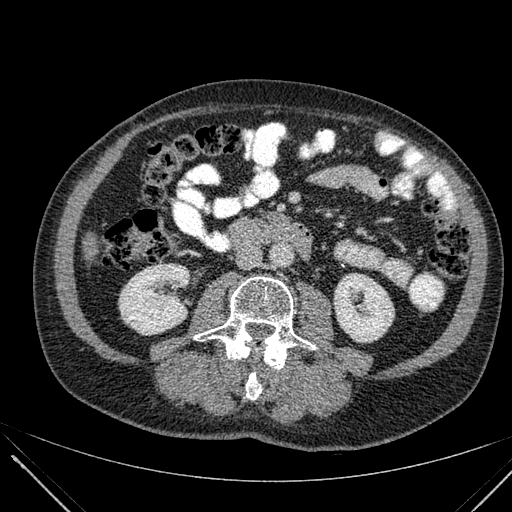 512x512 px; CT slice
Liver — left=83, top=231, right=97, bottom=260.
Kidney — left=334, top=273, right=393, bottom=341; left=120, top=264, right=189, bottom=334.